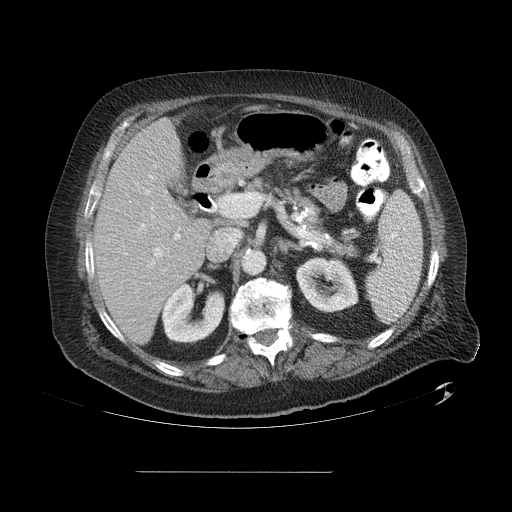

CT | Image size 512x512

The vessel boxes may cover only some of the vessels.
Hepatic vessel = region(175, 233, 179, 238); region(148, 260, 154, 267); region(138, 223, 144, 230); region(221, 197, 227, 213); region(151, 215, 154, 217); region(167, 249, 168, 251); region(154, 247, 161, 257); region(178, 227, 180, 229); region(144, 219, 145, 221); region(146, 190, 149, 194); region(149, 175, 152, 178); region(162, 269, 165, 272); region(164, 191, 166, 193); region(170, 215, 173, 218); region(214, 204, 217, 208).